FLAIR magnetic resonance.
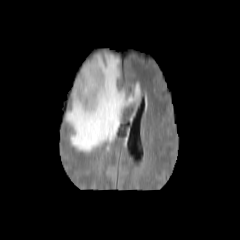
T1-weighted MR image.
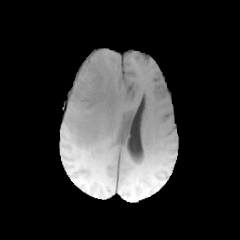
Post-contrast T1-weighted MR image.
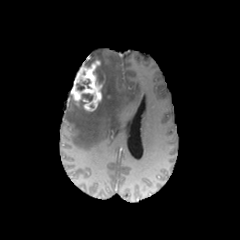
T2-weighted MRI.
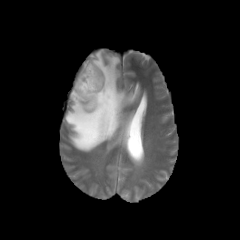
Image size 240x240. Brain.
Segmented structures:
* enhancing tumor: {"x1": 70, "y1": 60, "x2": 103, "y2": 111}
* non-enhancing tumor core: {"x1": 95, "y1": 63, "x2": 106, "y2": 105}, {"x1": 81, "y1": 94, "x2": 93, "y2": 101}, {"x1": 77, "y1": 81, "x2": 89, "y2": 90}, {"x1": 84, "y1": 59, "x2": 95, "y2": 66}
* edema: {"x1": 65, "y1": 51, "x2": 140, "y2": 151}